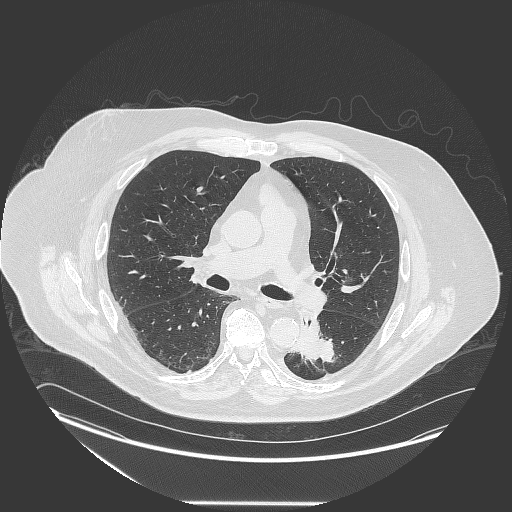
Computed tomography | Thorax
<segmentation>
  <lung_tumor>x1=289 y1=310 x2=343 y2=373</lung_tumor>
</segmentation>